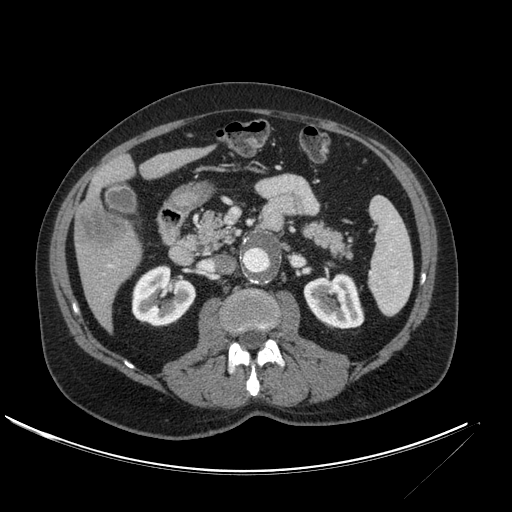
Liver | CT
Liver lesion = [75, 194, 129, 251].
Kidney = [133, 267, 194, 324], [304, 275, 363, 327].
Liver = [75, 223, 142, 332], [87, 154, 135, 199], [140, 144, 217, 178].